Field of view 434x434 mm; CT slice; Image size 512x512; Slice 496 of 605
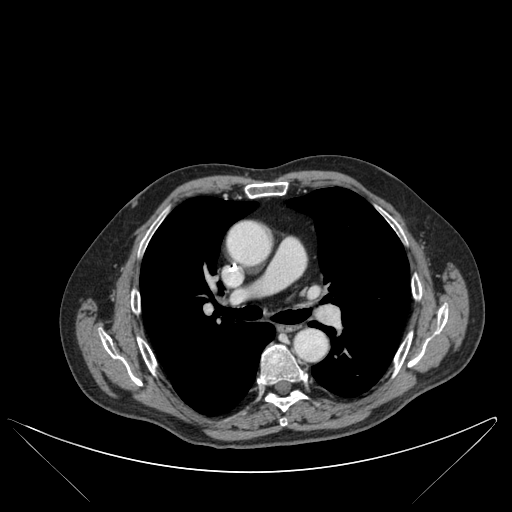 Lung — (140, 197, 275, 415), (271, 309, 310, 323), (287, 187, 409, 397).
Bone — (393, 332, 412, 375), (258, 345, 306, 384), (408, 305, 448, 366), (245, 182, 287, 198), (383, 211, 402, 233), (131, 290, 140, 313), (411, 274, 421, 299), (100, 332, 142, 385), (265, 391, 307, 411), (137, 337, 156, 374), (139, 218, 159, 252).